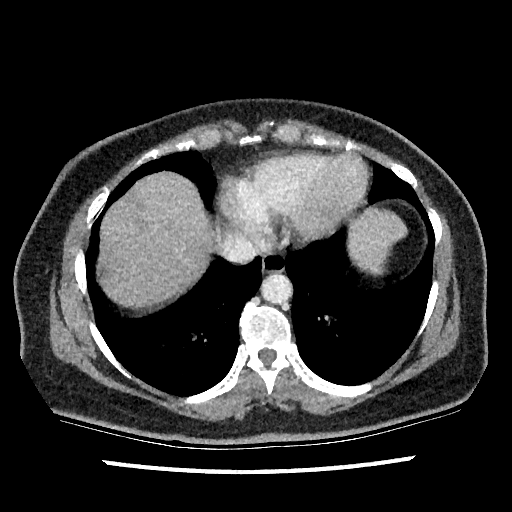
CT image; Abdomen

hepatic lesion: l=99, t=268, r=107, b=277 | liver: l=350, t=210, r=405, b=270; l=99, t=172, r=210, b=305